CT scan slice; Pelvis

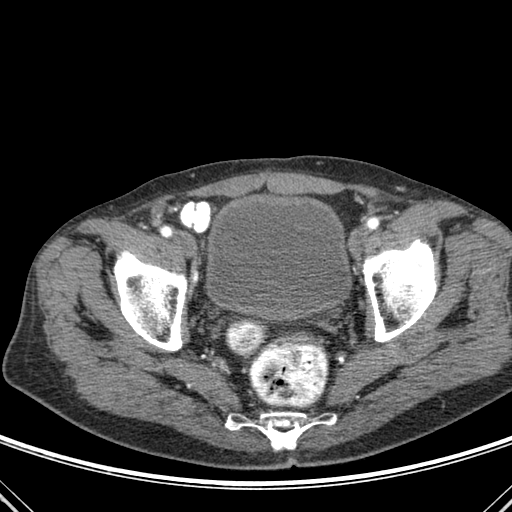

Annotated regions:
• urinary bladder: 203:200:351:312
• bone: 114:251:186:350, 225:412:336:449, 363:239:436:342